CT image; Abdomen
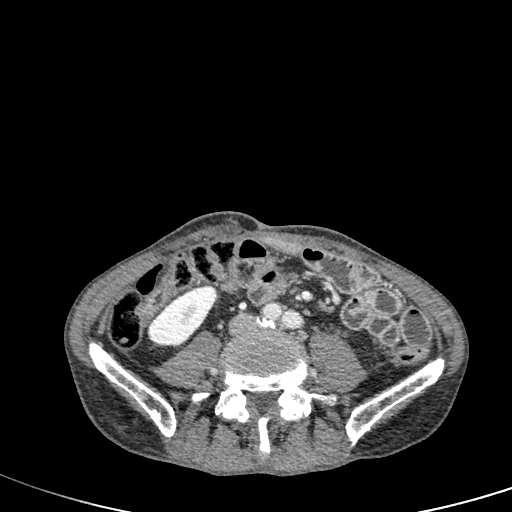 {"kidney": ["bbox(148, 286, 216, 344)"]}